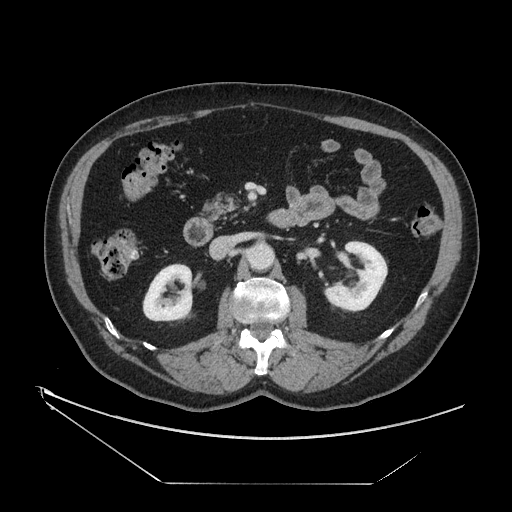

512x512 px. CT slice. Abdomen.
The pancreas lies within bbox=[203, 192, 242, 218].